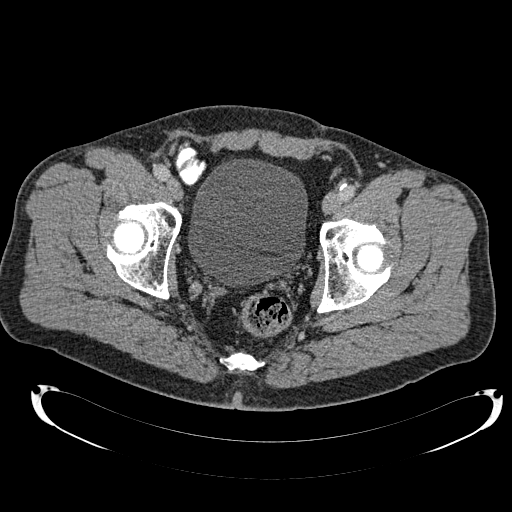
CT image; 512x512; Pelvis
The urinary bladder is bounded by (188, 158, 307, 287).